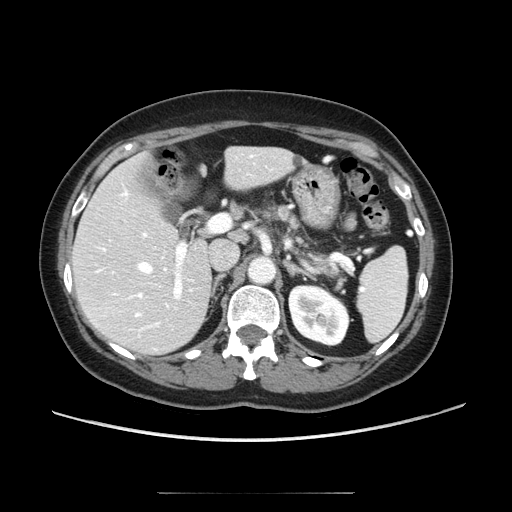

Computed tomography | 512x512 | Abdomen

<segmentation>
  <pancreas>[x1=265, y1=206, x2=294, y2=221], [x1=301, y1=238, x2=336, y2=274]</pancreas>
</segmentation>